Image width 240 mm; Head
FLAIR MR image.
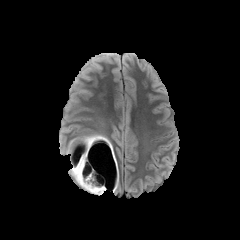
T1-weighted MRI.
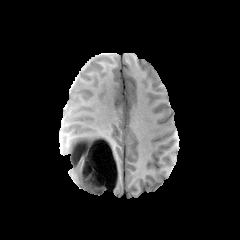
Post-contrast T1-weighted magnetic resonance.
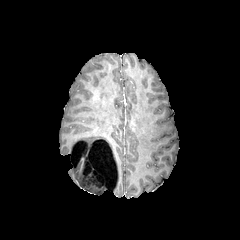
T2-weighted MR image.
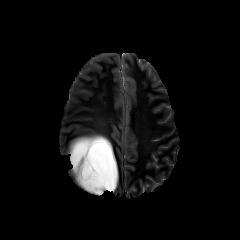
non-enhancing_tumor_core:
  - [70,136,109,193]
edema:
  - [82,134,103,139]
  - [70,160,87,189]
  - [98,136,112,157]